CT image, Abdomen, 512x512 px, Slice 23/45 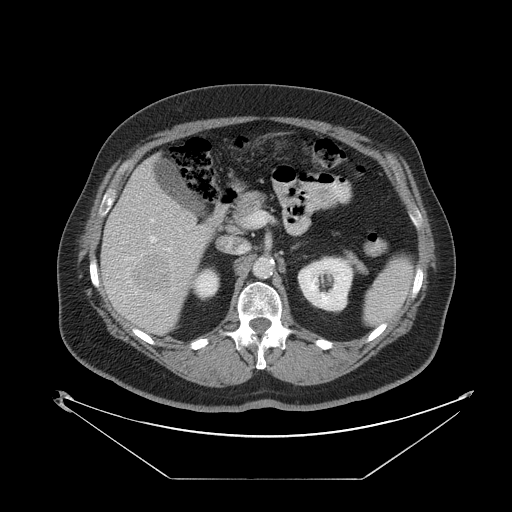
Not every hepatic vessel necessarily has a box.
Hepatic vessel: bounding box region(150, 219, 153, 222); region(150, 236, 156, 242); region(167, 248, 170, 250); region(171, 241, 172, 243).
Liver tumor: bounding box region(131, 255, 171, 291).